Slice 18/19, 320x320 px
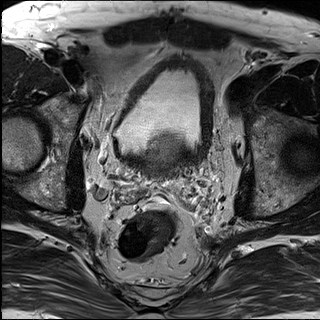
T2-weighted MRI.
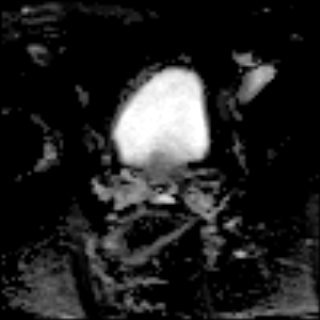
Same slice, ADC MR.
Segmented structures:
* prostate transition zone: box=[140, 138, 181, 167]